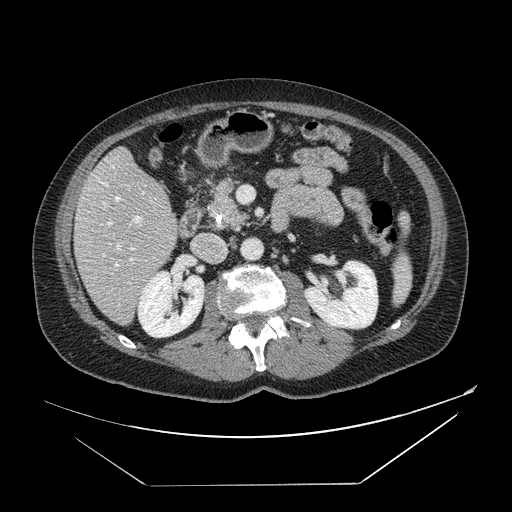
CT scan slice

{"pancreas": ["<bbox>208, 181, 247, 229</bbox>"], "pancreatic_tumor": ["<bbox>219, 200, 237, 217</bbox>"]}